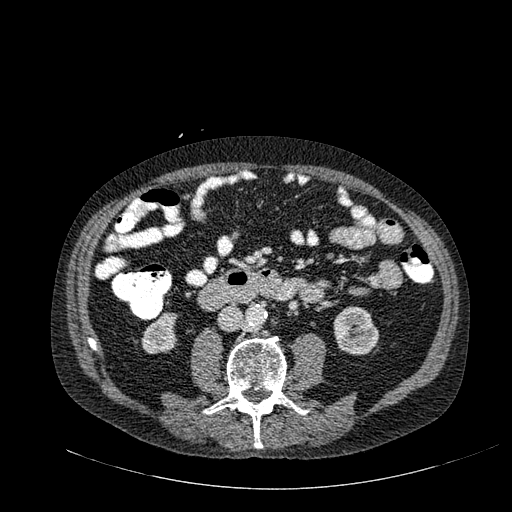

512x512, Computed tomography
Segmented structures:
- kidney: x1=141, y1=312, x2=177, y2=353; x1=333, y1=306, x2=378, y2=354